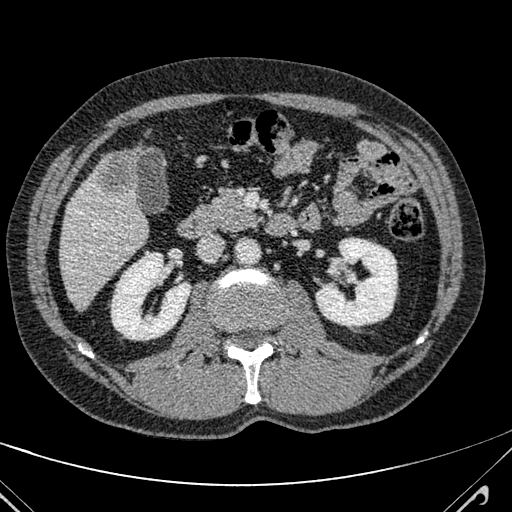 CT. Image size 512x512.

liver: box=[60, 155, 146, 309] | hepatic lesion: box=[100, 140, 145, 193]